Brain. Field of view 240x240 mm.
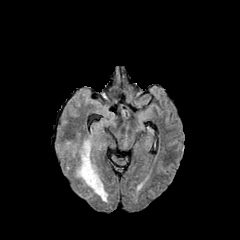
FLAIR magnetic resonance.
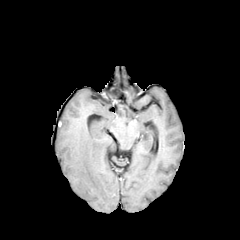
T1-weighted MR image of the same slice.
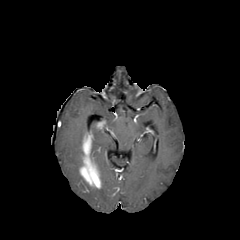
Post-contrast T1-weighted MR.
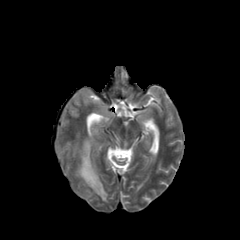
T2-weighted MR.
Annotated regions:
* enhancing tumor: (x1=97, y1=120, x2=105, y2=128), (x1=80, y1=133, x2=100, y2=188)
* edema: (x1=76, y1=146, x2=108, y2=202), (x1=90, y1=123, x2=99, y2=134)